Liver | Computed tomography | Field of view 380x380 mm

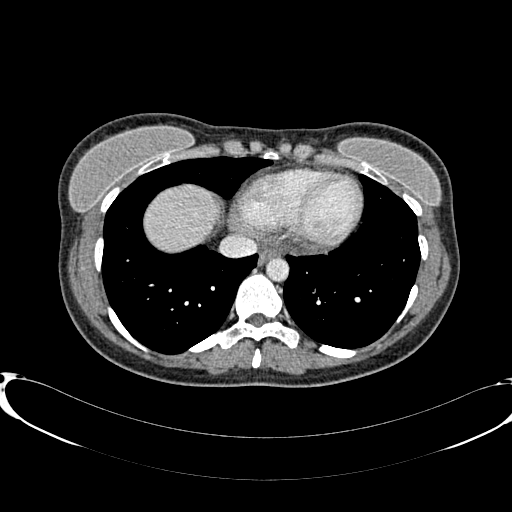

liver:
  - (x1=145, y1=186, x2=218, y2=250)